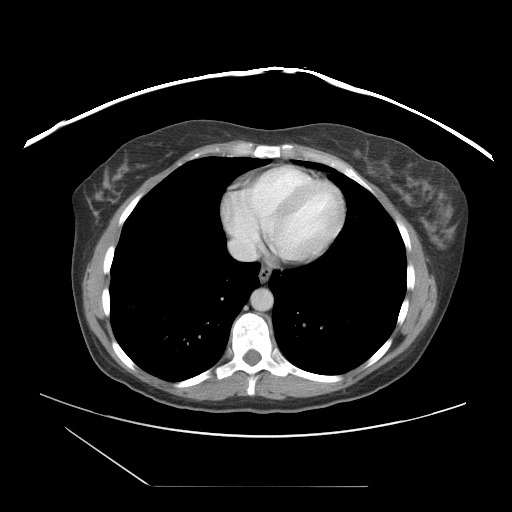
CT scan slice
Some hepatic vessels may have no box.
Hepatic vessel: bounding box <box>231,234,258,258</box>.